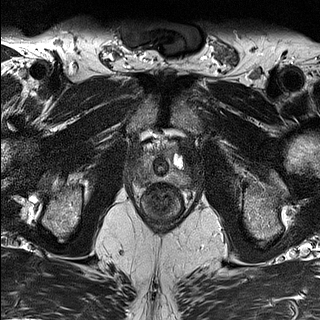
T2-weighted MR image.
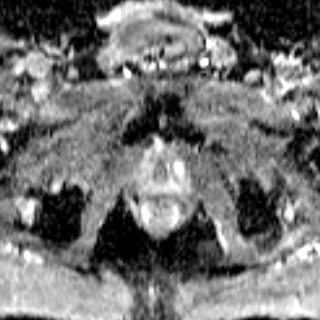
Same slice, ADC MR.
Pelvis
The prostate transition zone is at 152:151:169:175. The prostate peripheral zone is bounded by 143:151:183:179.